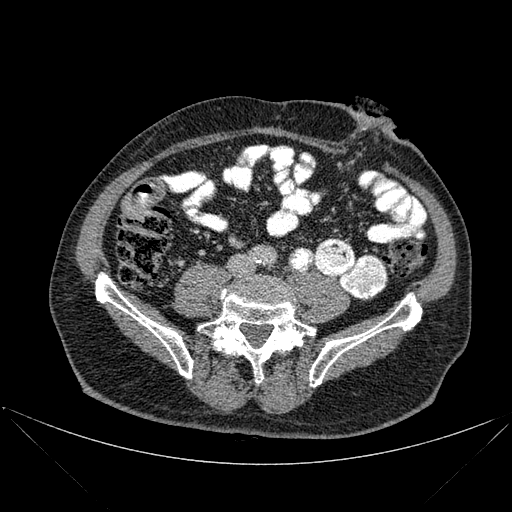
CT slice
<segmentation>
  <bone>96,273,193,378; 309,294,421,386; 198,280,315,382</bone>
</segmentation>